Field of view 450x450 mm. CT.

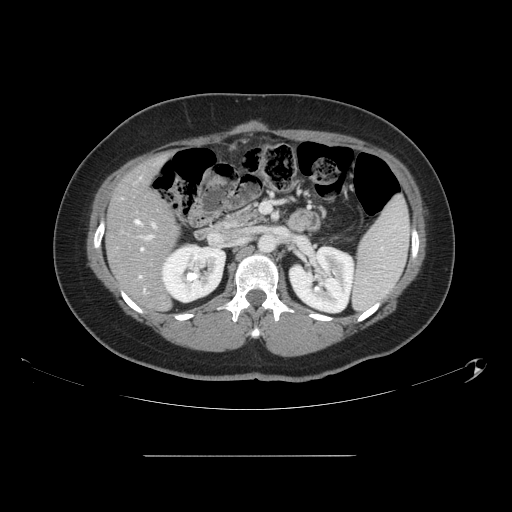

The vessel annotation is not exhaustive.
Hepatic vessel = [x1=139, y1=276, x2=141, y2=277], [x1=143, y1=235, x2=151, y2=239], [x1=135, y1=220, x2=139, y2=223], [x1=152, y1=223, x2=154, y2=226], [x1=141, y1=248, x2=142, y2=250].